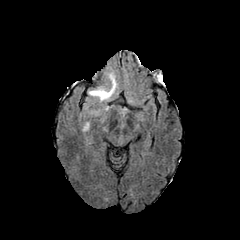
FLAIR MRI.
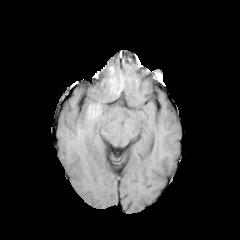
T1-weighted MR.
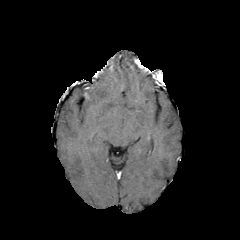
Post-contrast T1-weighted magnetic resonance.
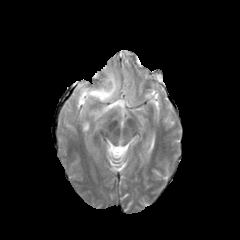
Same slice, T2-weighted MR.
{"edema": ["87 73 117 101"]}